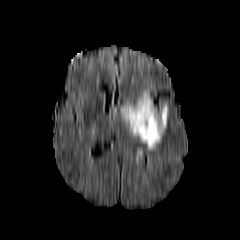
FLAIR magnetic resonance.
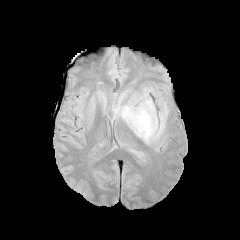
T1-weighted magnetic resonance.
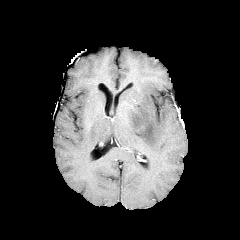
Post-contrast T1-weighted MR.
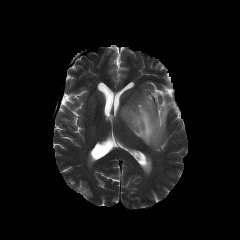
T2-weighted MR image of the same slice.
Edema: bounding box {"x1": 121, "y1": 92, "x2": 168, "y2": 149}.